CT | Field of view 330 mm wide, 1.50 mm slice spacing
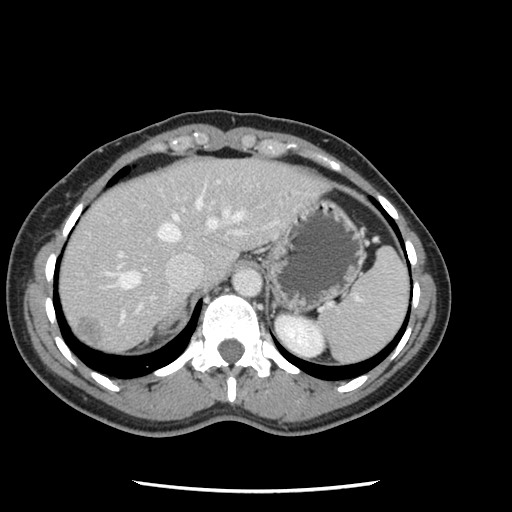

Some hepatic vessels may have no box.
8 hepatic vessel regions appear at <box>236,231,241,232</box>, <box>223,210,241,219</box>, <box>122,314,122,317</box>, <box>195,198,201,207</box>, <box>114,271,139,287</box>, <box>157,215,179,241</box>, <box>207,219,217,227</box>, <box>118,253,121,255</box>. The liver tumor is bounded by <box>74,318,102,348</box>.